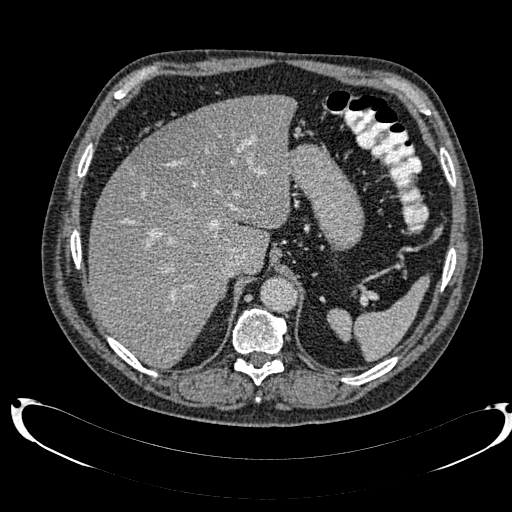 CT slice. 512x512.

The focal liver lesion lies within l=133, t=100, r=249, b=207. The liver is at l=89, t=95, r=296, b=367.